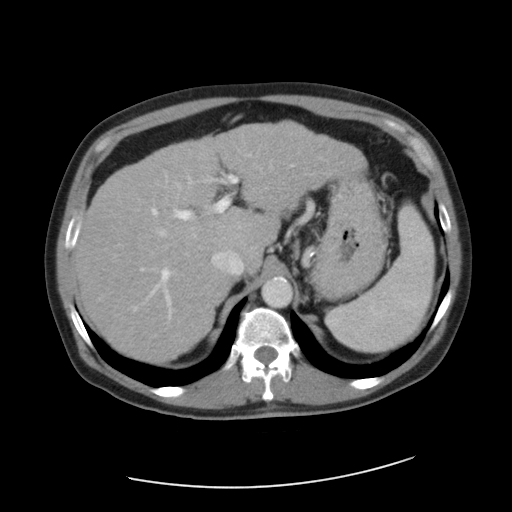

CT image, 512x512 px
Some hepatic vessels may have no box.
The most prominent 15 hepatic vessel regions (of 16) appear at x1=168 y1=309 x2=171 y2=318, x1=164 y1=289 x2=170 y2=305, x1=233 y1=180 x2=235 y2=181, x1=151 y1=208 x2=157 y2=214, x1=134 y1=307 x2=137 y2=309, x1=203 y1=176 x2=213 y2=181, x1=193 y1=234 x2=195 y2=237, x1=147 y1=268 x2=170 y2=298, x1=174 y1=209 x2=189 y2=218, x1=141 y1=268 x2=143 y2=270, x1=291 y1=165 x2=293 y2=166, x1=245 y1=154 x2=249 y2=156, x1=157 y1=229 x2=165 y2=235, x1=218 y1=200 x2=227 y2=211, x1=188 y1=177 x2=191 y2=183.